Liver, CT image
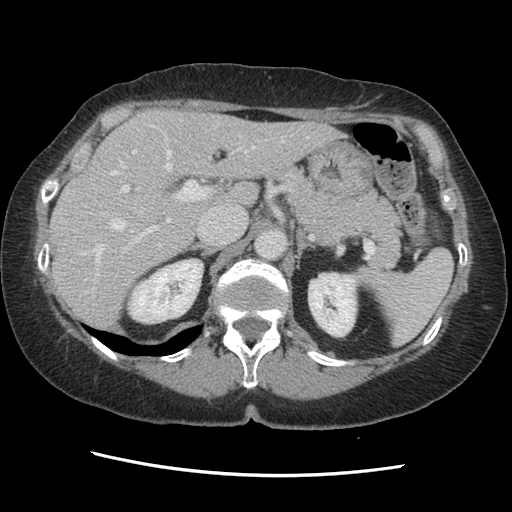
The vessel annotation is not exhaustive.
partial: true
hepatic_vessel:
  # 15 of 26 shown
  - [x1=178, y1=181, x2=209, y2=200]
  - [x1=111, y1=218, x2=124, y2=229]
  - [x1=129, y1=226, x2=157, y2=244]
  - [x1=166, y1=218, x2=170, y2=221]
  - [x1=133, y1=149, x2=136, y2=152]
  - [x1=243, y1=149, x2=247, y2=152]
  - [x1=120, y1=185, x2=128, y2=191]
  - [x1=94, y1=245, x2=102, y2=264]
  - [x1=111, y1=170, x2=117, y2=174]
  - [x1=166, y1=163, x2=171, y2=169]
  - [x1=166, y1=149, x2=171, y2=157]
  - [x1=122, y1=246, x2=127, y2=252]
  - [x1=120, y1=161, x2=124, y2=167]
  - [x1=250, y1=144, x2=254, y2=148]
  - [x1=150, y1=125, x2=155, y2=127]